240x240
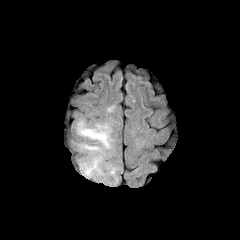
FLAIR MR image.
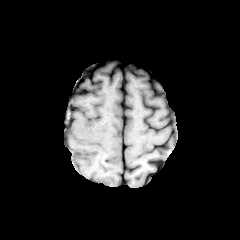
T1-weighted MR image of the same slice.
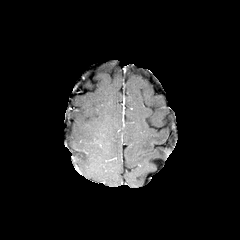
Post-contrast T1-weighted MR image.
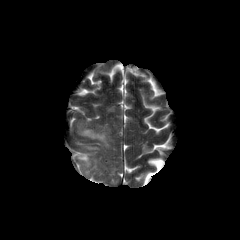
T2-weighted MR image.
Edema: bounding box l=77, t=121, r=111, b=176.